512x512 | Abdomen | CT image
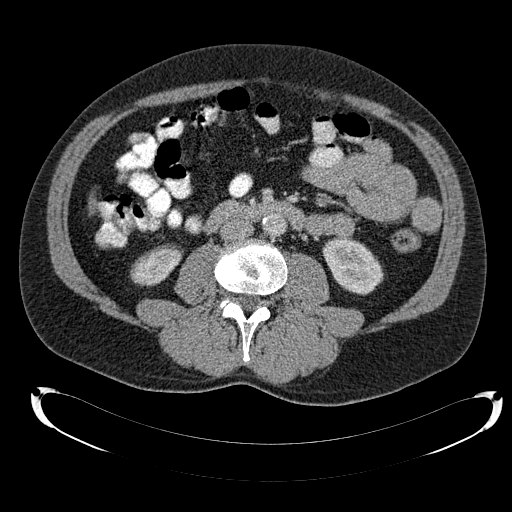

Kidney = (left=132, top=249, right=180, bottom=284), (left=323, top=237, right=382, bottom=293).